Head
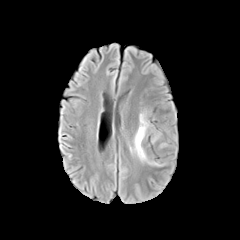
FLAIR MR image.
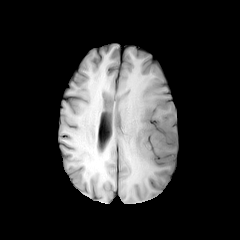
T1-weighted MR.
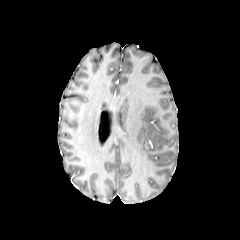
Post-contrast T1-weighted MR.
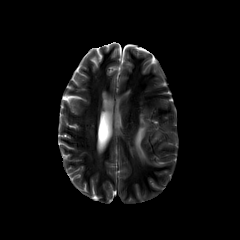
T2-weighted MRI.
Edema: bounding box <bbox>127, 108, 165, 166</bbox>.